Slice index 76, Field of view 240 mm wide, 1.00 mm slice spacing
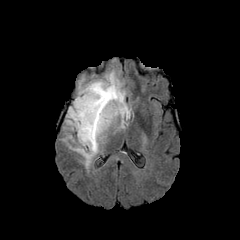
FLAIR MR.
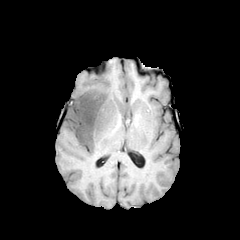
Same slice, T1-weighted MR image.
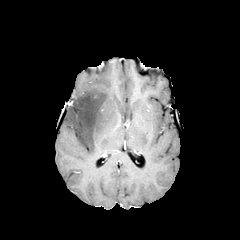
Same slice, post-contrast T1-weighted magnetic resonance.
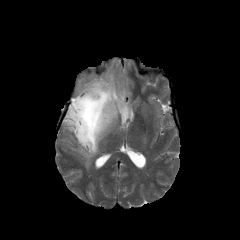
T2-weighted MRI of the same slice.
• non-enhancing tumor core: bbox=[70, 91, 105, 143]
• edema: bbox=[64, 70, 133, 165]